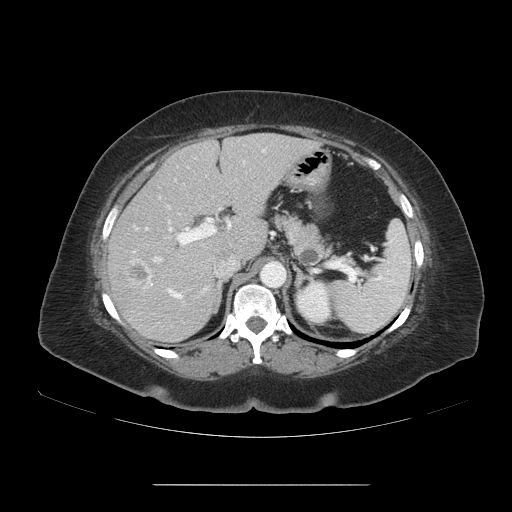

CT image. Liver. Image size 512x512. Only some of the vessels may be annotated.
liver_tumor:
  - (127, 259, 152, 286)
hepatic_vessel:
  - (153, 257, 160, 261)
  - (227, 220, 230, 229)
  - (214, 256, 238, 276)
  - (167, 289, 180, 297)
  - (174, 218, 216, 245)
  - (168, 220, 172, 232)
  - (145, 227, 148, 229)
  - (146, 282, 151, 286)